Computed tomography. Slice 451/605. Thorax. Field of view 434 mm wide, 1.00 mm slice spacing. 512x512.

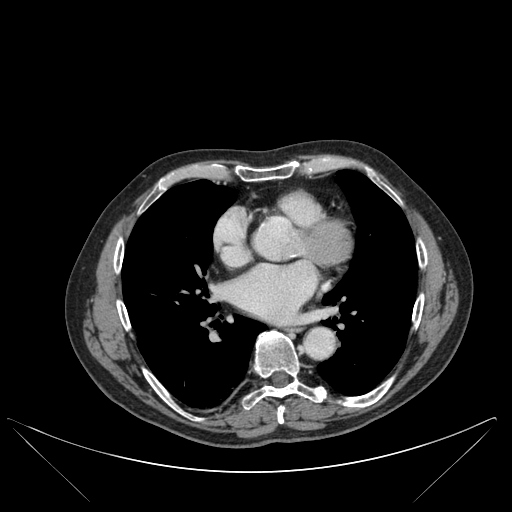
{"bone": ["region(143, 369, 187, 416)", "region(416, 240, 427, 266)", "region(113, 238, 123, 272)", "region(243, 331, 326, 409)", "region(117, 300, 130, 329)", "region(277, 406, 284, 423)", "region(234, 162, 304, 181)", "region(342, 378, 392, 407)", "region(412, 294, 423, 327)"], "lung": ["region(317, 170, 417, 395)", "region(122, 179, 266, 407)"]}